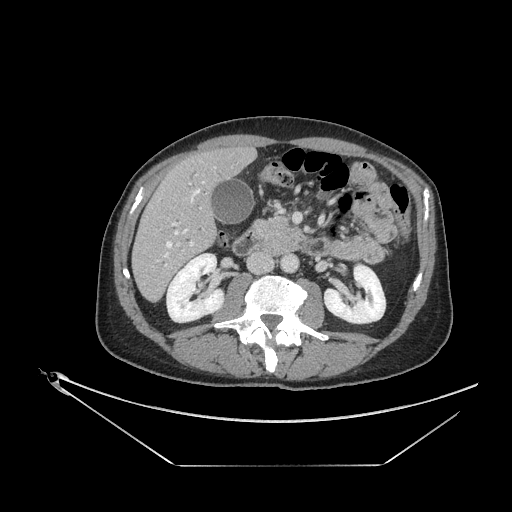
CT scan slice; Image size 512x512
The pancreatic tumor is at left=271, top=223, right=299, bottom=249. The pancreas is at left=253, top=216, right=303, bottom=248.